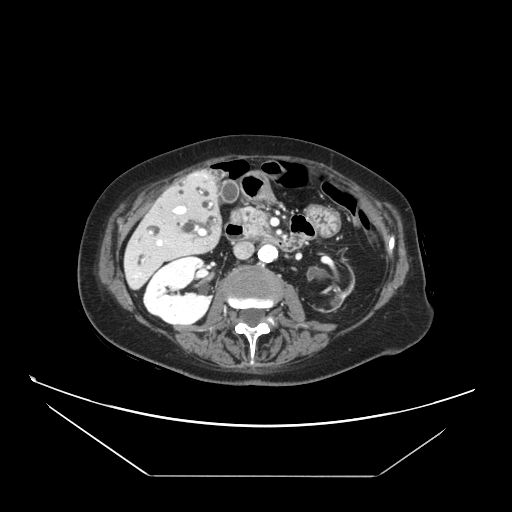
Abdomen, CT
pancreatic_tumor:
  - 250:212:268:235
pancreas:
  - 242:207:274:239